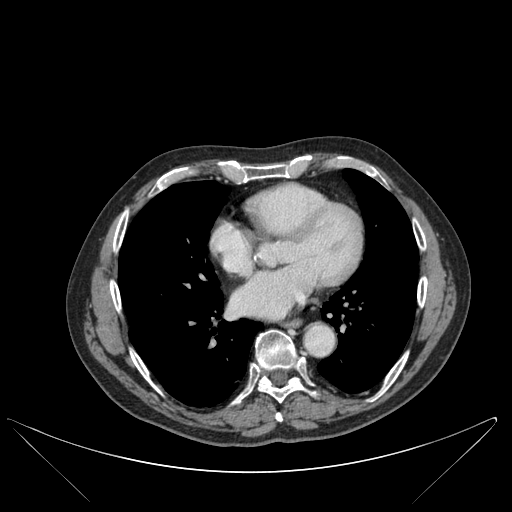

CT scan slice. Thorax.

Bone: bounding box bbox(130, 350, 157, 390); bbox(417, 277, 427, 306); bbox(232, 330, 306, 403); bbox(113, 210, 128, 251); bbox(275, 412, 282, 421); bbox(372, 352, 408, 400); bbox(413, 219, 425, 249); bbox(110, 280, 120, 310); bbox(215, 157, 310, 182); bbox(155, 167, 191, 190).
Lung: bounding box bbox(317, 169, 418, 392); bbox(118, 181, 263, 406).